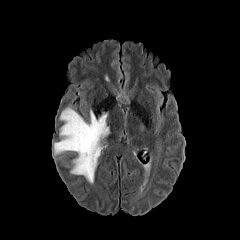
FLAIR magnetic resonance.
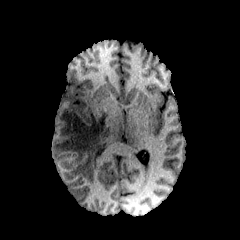
T1-weighted MR image of the same slice.
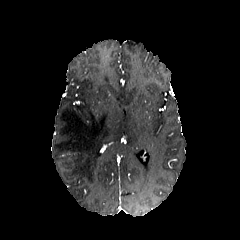
Post-contrast T1-weighted MR image.
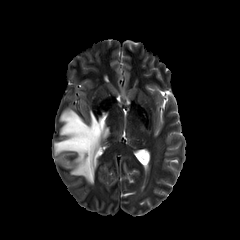
T2-weighted MRI.
Head
- edema: (53, 107, 109, 184)